Computed tomography. Image width 395 mm.
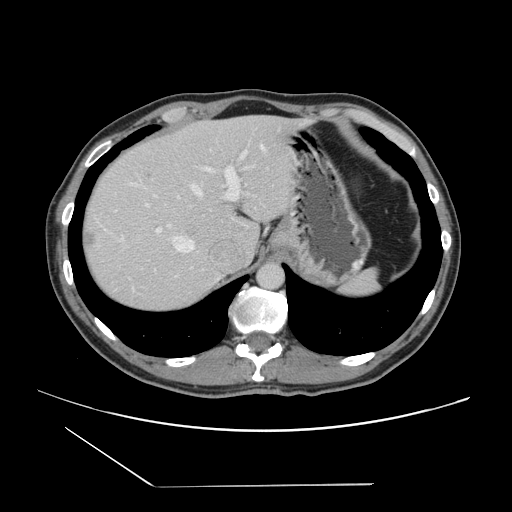 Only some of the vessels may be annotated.
The liver tumor is at 87 230 95 246. 14 hepatic vessel regions appear at 191 184 201 194, 239 158 240 160, 237 177 239 192, 120 240 122 241, 229 166 234 170, 253 194 255 196, 172 239 178 245, 128 183 133 185, 260 144 264 149, 223 169 225 173, 223 181 228 190, 243 224 246 225, 167 224 170 226, 153 194 155 196.